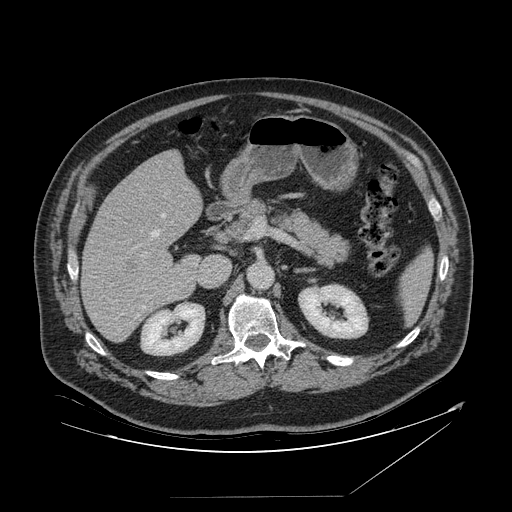

Abdomen; CT slice
Spleen at left=398, top=251, right=432, bottom=325.